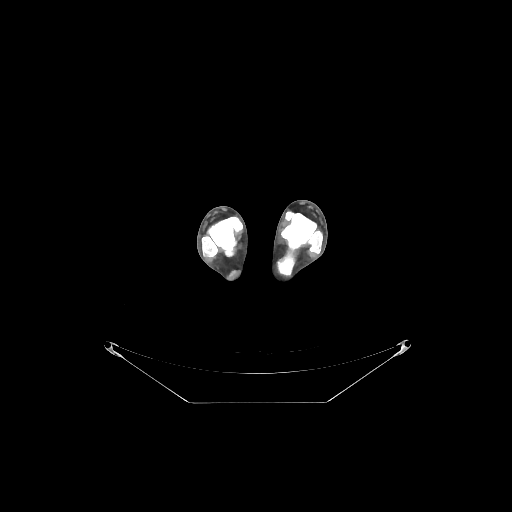 CT | 512x512 px
{"bone": ["region(277, 212, 322, 275)", "region(202, 217, 242, 257)"]}